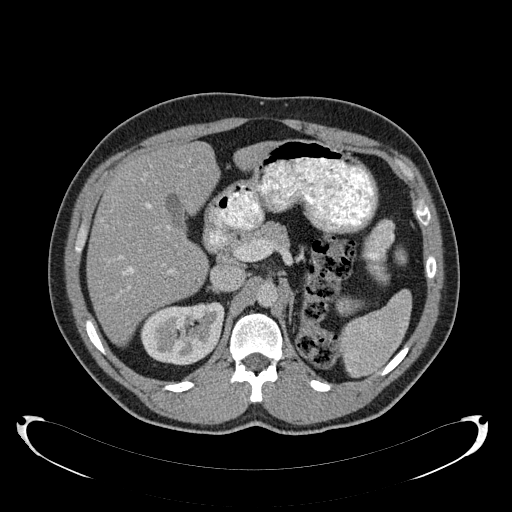

512x512 px; CT

The kidney appears at box=[141, 303, 223, 364]. 2 liver regions are bounded by box=[236, 143, 270, 169]; box=[88, 143, 218, 343].